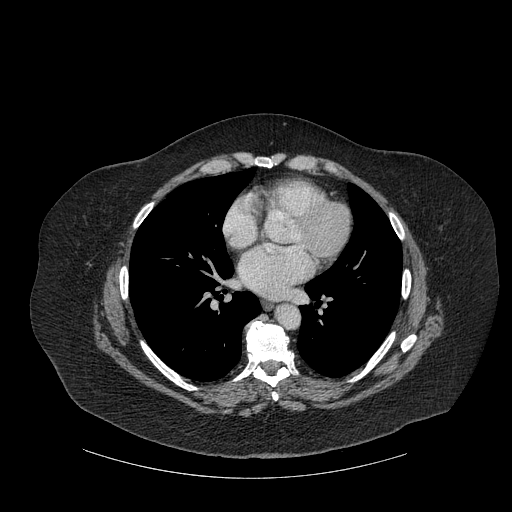 Chest, CT slice

- bone: x1=402 y1=270 x2=410 y2=298, x1=141 y1=341 x2=196 y2=390, x1=233 y1=321 x2=297 y2=386, x1=401 y1=335 x2=416 y2=351, x1=350 y1=332 x2=394 y2=381, x1=119 y1=266 x2=127 y2=298, x1=389 y1=213 x2=404 y2=239, x1=255 y1=157 x2=272 y2=167, x1=134 y1=202 x2=153 y2=227
- lung: x1=129 y1=168 x2=260 y2=381, x1=297 y1=188 x2=402 y2=377